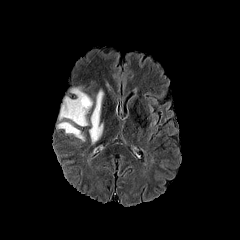
FLAIR MRI.
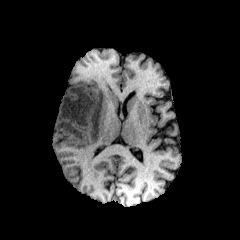
T1-weighted magnetic resonance.
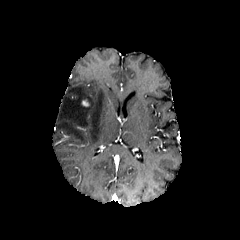
Same slice, post-contrast T1-weighted MR image.
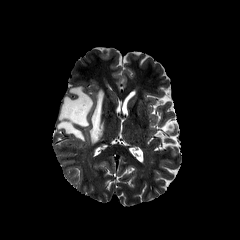
Same slice, T2-weighted MR image.
Brain.
Edema: left=57, top=87, right=92, bottom=140; left=89, top=89, right=103, bottom=143.